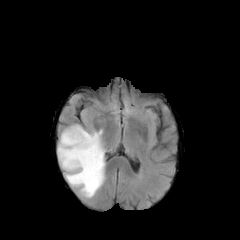
FLAIR MR image.
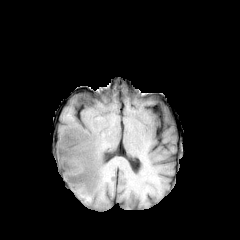
T1-weighted magnetic resonance.
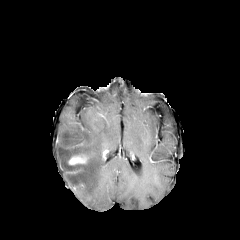
Post-contrast T1-weighted MR image of the same slice.
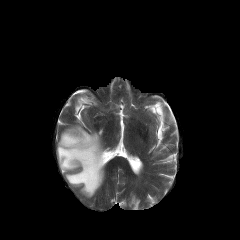
T2-weighted MR image of the same slice.
240x240 | Brain
<segmentation>
  <enhancing_tumor><bbox>68, 153, 90, 165</bbox></enhancing_tumor>
  <edema><bbox>57, 125, 105, 197</bbox></edema>
</segmentation>